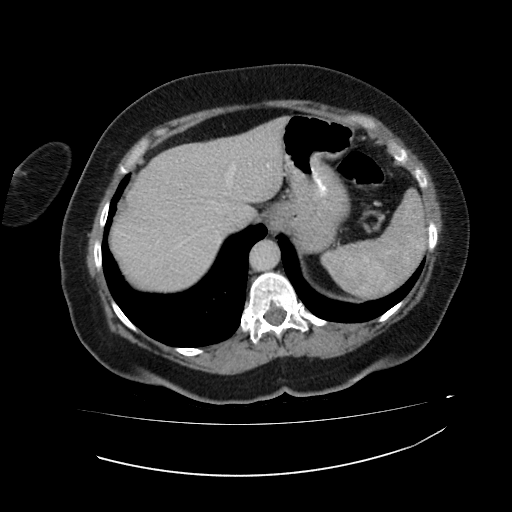
CT scan slice

Liver — bbox=[111, 117, 288, 291].